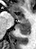
MRI slice. 36x49.

anterior hippocampus: (left=13, top=15, right=27, bottom=21) | posterior hippocampus: (left=17, top=22, right=29, bottom=35)